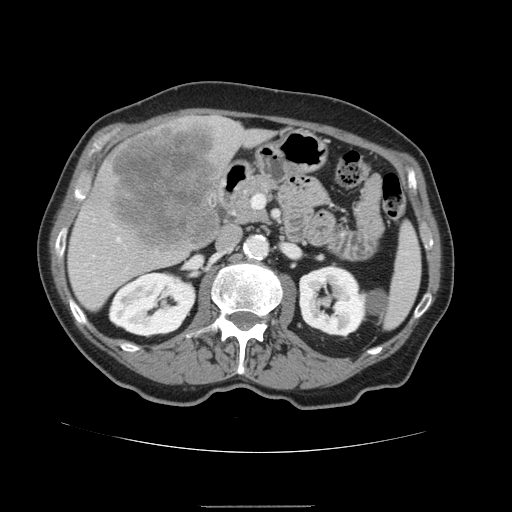 Image size 512x512. CT scan slice. Abdomen. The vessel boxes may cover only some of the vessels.
The liver tumor lies within box(113, 122, 219, 249). 2 hepatic vessel regions appear at box(118, 238, 119, 239); box(252, 197, 254, 206).